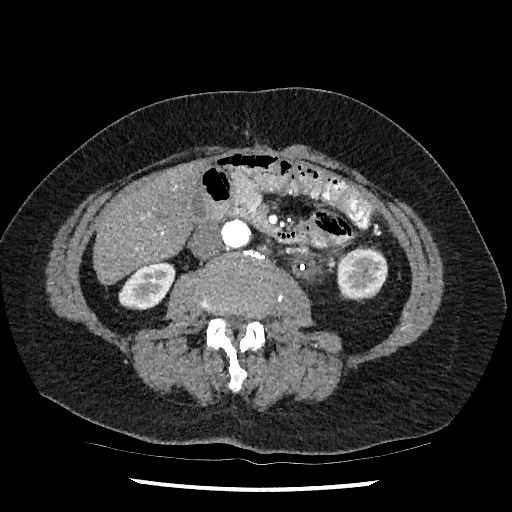 512x512 px, Liver, CT image
The liver is bounded by 94, 161, 205, 284. 2 kidney regions appear at 119, 263, 174, 308; 338, 249, 386, 298.